FLAIR magnetic resonance.
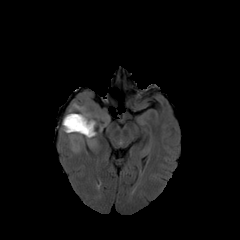
T1-weighted MR.
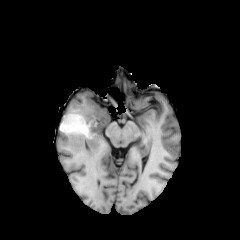
Post-contrast T1-weighted MRI.
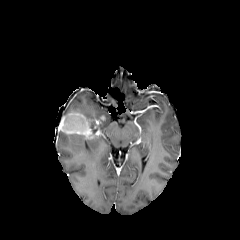
T2-weighted MR image.
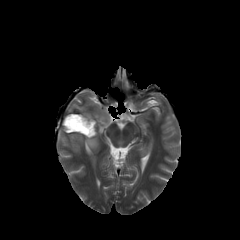
Image size 240x240, Head
enhancing_tumor:
  - bbox(58, 113, 100, 137)
edema:
  - bbox(62, 132, 101, 153)
  - bbox(65, 99, 107, 127)
non-enhancing_tumor_core:
  - bbox(80, 114, 97, 132)